FLAIR MR.
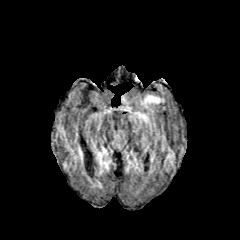
T1-weighted MR image.
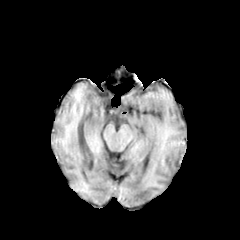
Post-contrast T1-weighted MR image.
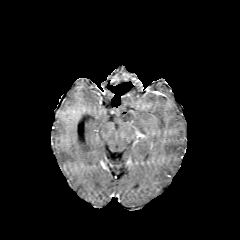
T2-weighted MR image.
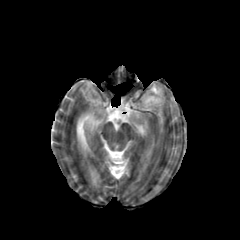
240x240 | Head
Edema: bounding box [x1=144, y1=95, x2=159, y2=103].